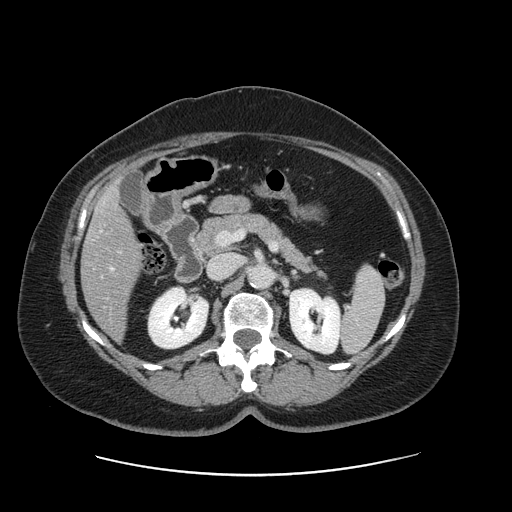

CT; Abdomen
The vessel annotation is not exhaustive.
hepatic_vessel:
  - <box>110,267,113,269</box>